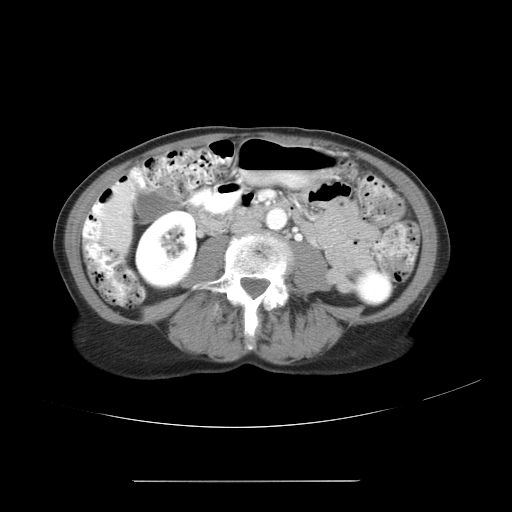

CT slice. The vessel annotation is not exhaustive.
* hepatic vessel: box=[129, 196, 132, 198]